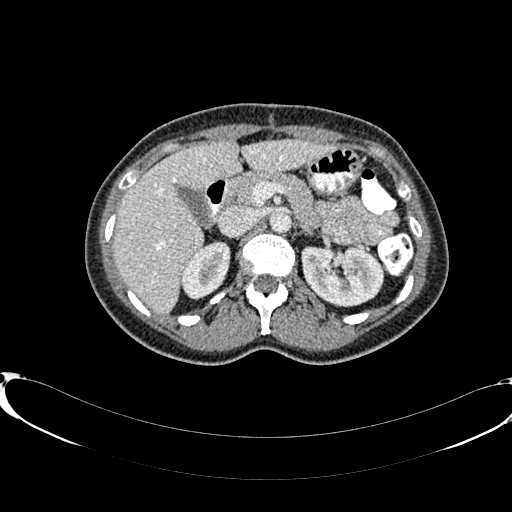 CT scan slice
{"kidney": ["(left=303, top=248, right=382, bottom=304)", "(left=183, top=244, right=228, bottom=297)"], "liver": ["(left=112, top=140, right=336, bottom=313)"]}